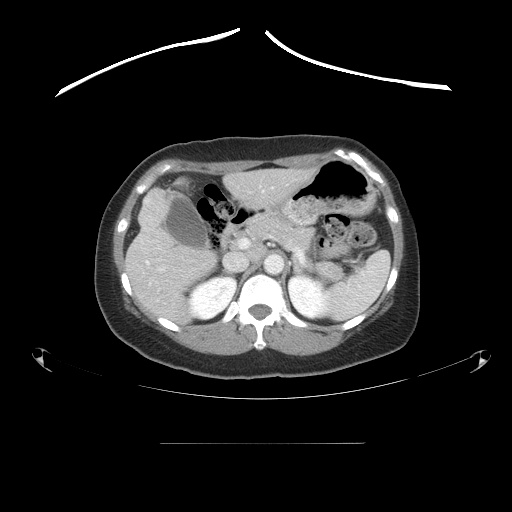

CT image. Liver.

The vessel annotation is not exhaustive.
Liver tumor — [140, 190, 165, 226].
Hepatic vessel — [145, 261, 148, 264], [157, 266, 165, 270], [293, 179, 294, 180], [224, 253, 246, 269], [157, 300, 158, 301], [240, 239, 248, 247], [271, 187, 272, 189], [261, 189, 264, 192], [149, 282, 151, 284].